CT scan slice; Slice 49 of 87

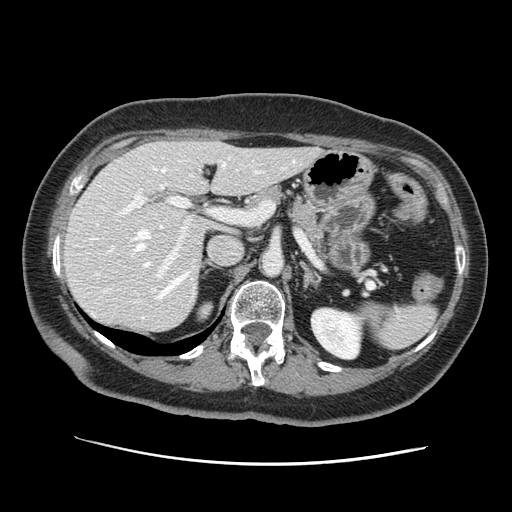 spleen: left=361, top=303, right=436, bottom=348